CT. 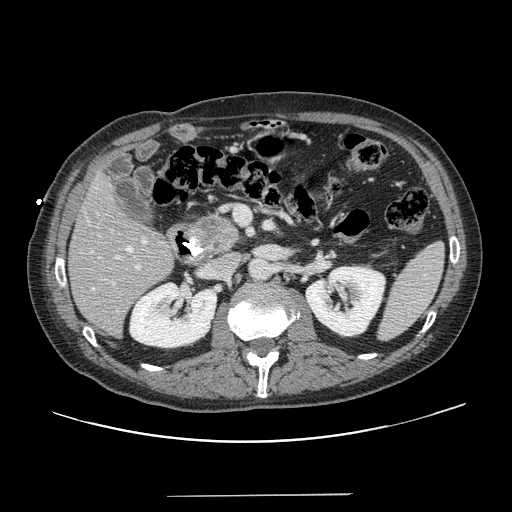

The pancreas lies within 183,212,242,257. The pancreatic tumor lies within 194,215,233,240.